FLAIR MRI.
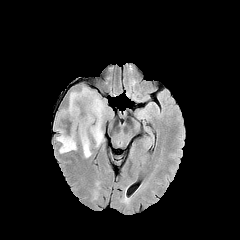
T1-weighted MRI.
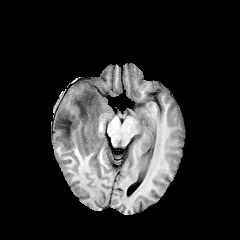
Post-contrast T1-weighted MRI.
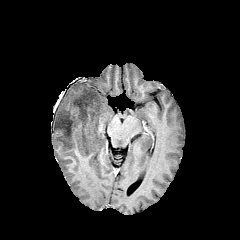
T2-weighted MR image.
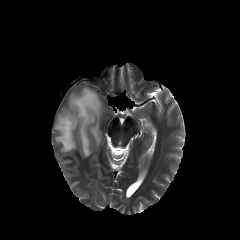
Non-enhancing tumor core = (x1=59, y1=90, x2=99, y2=135).
Edema = (x1=55, y1=86, x2=105, y2=157).